FLAIR MR.
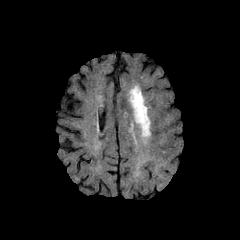
T1-weighted magnetic resonance.
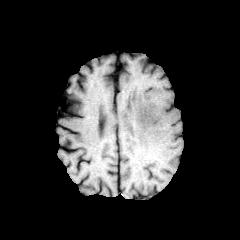
Post-contrast T1-weighted MR image.
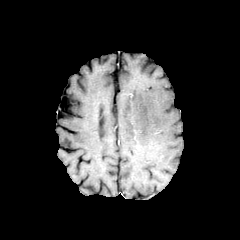
T2-weighted magnetic resonance.
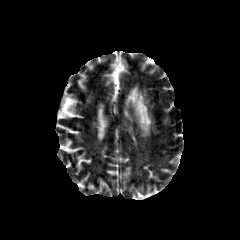
Brain.
Edema — {"x1": 128, "y1": 85, "x2": 151, "y2": 141}.